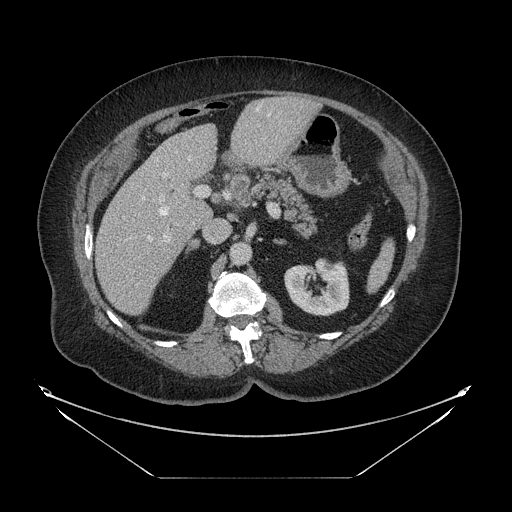
CT, Abdomen

pancreas:
  - 251,173,316,235